FLAIR MR.
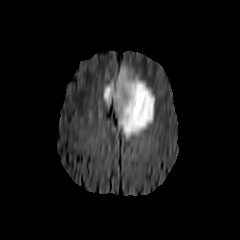
T1-weighted MR image.
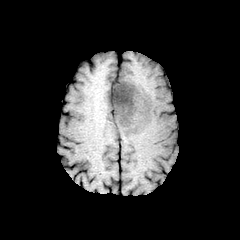
Post-contrast T1-weighted MR.
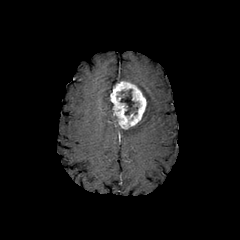
T2-weighted MR image.
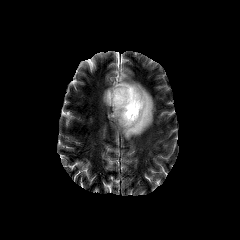
Brain.
- non-enhancing tumor core: {"x1": 120, "y1": 89, "x2": 139, "y2": 115}
- edema: {"x1": 118, "y1": 67, "x2": 155, "y2": 139}, {"x1": 103, "y1": 84, "x2": 113, "y2": 106}
- enhancing tumor: {"x1": 108, "y1": 80, "x2": 146, "y2": 129}